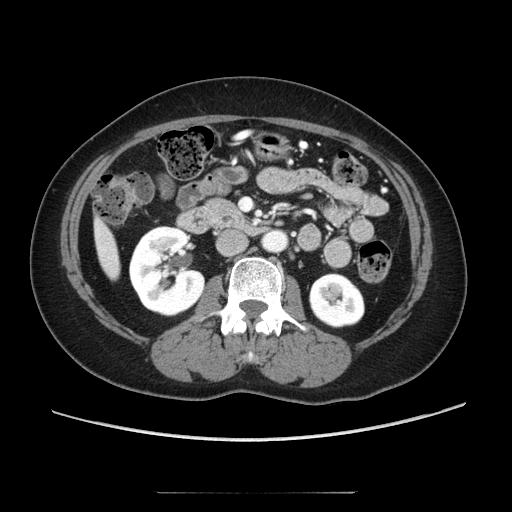
Abdomen. CT image. 512x512 px.

Segmented structures:
* pancreas: rect(207, 199, 243, 224)